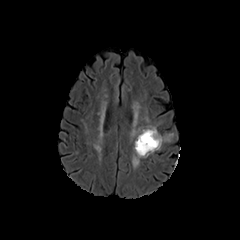
FLAIR MRI.
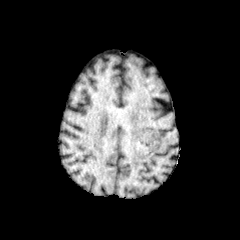
T1-weighted magnetic resonance.
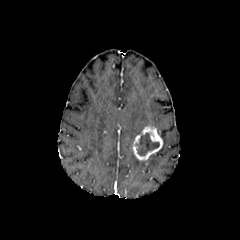
Post-contrast T1-weighted MR image of the same slice.
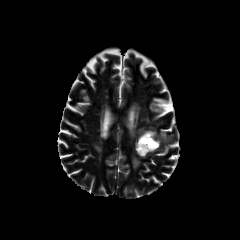
Same slice, T2-weighted MR.
- edema: [131,152,140,170], [160,134,172,149], [131,103,141,110], [129,127,143,142]
- enhancing tumor: [132,124,163,160]
- non-enhancing tumor core: [135,132,159,155]